CT scan slice. 512x512. Field of view 434 mm wide, 1.00 mm slice spacing. 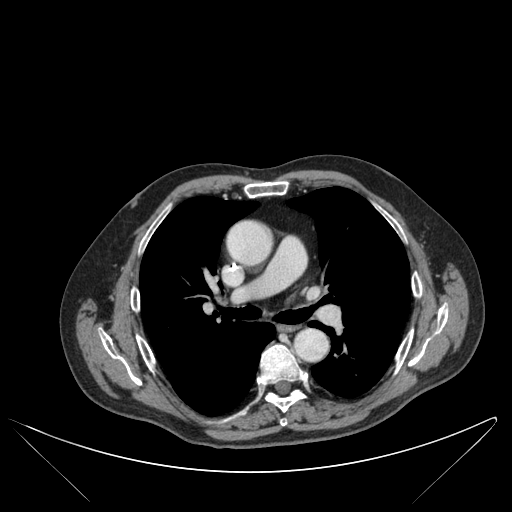

lung:
  - (139,196,275,415)
  - (274,187,409,397)
bone:
  - (265,390,305,411)
  - (257,345,307,385)
  - (395,329,413,372)
  - (408,305,447,365)
  - (382,210,401,231)
  - (412,272,421,296)
  - (140,216,161,249)
  - (136,335,154,371)
  - (131,288,139,311)
  - (100,332,141,384)
  - (244,181,288,197)